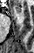
34x53 px, Magnetic resonance, Medial temporal lobe
Anterior hippocampus: bbox(16, 7, 21, 13).